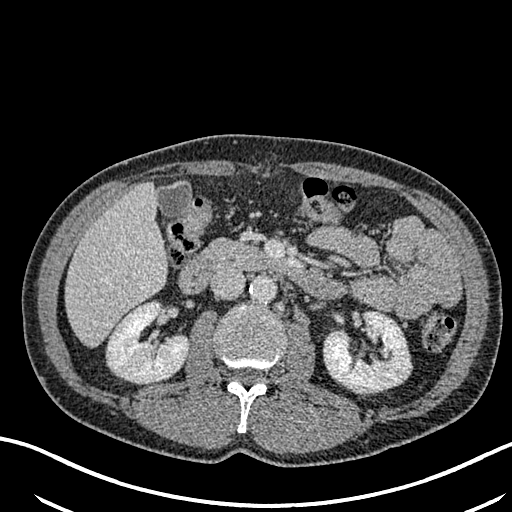 Abdomen; Computed tomography; Image size 512x512
Liver = <bbox>66, 182, 166, 345</bbox>.
Kidney = <bbox>324, 312, 410, 391</bbox>, <bbox>107, 303, 187, 382</bbox>.